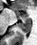
MRI slice. Hippocampus. Anterior hippocampus at {"x1": 16, "y1": 11, "x2": 29, "y2": 19}.
Posterior hippocampus at {"x1": 18, "y1": 20, "x2": 30, "y2": 33}.